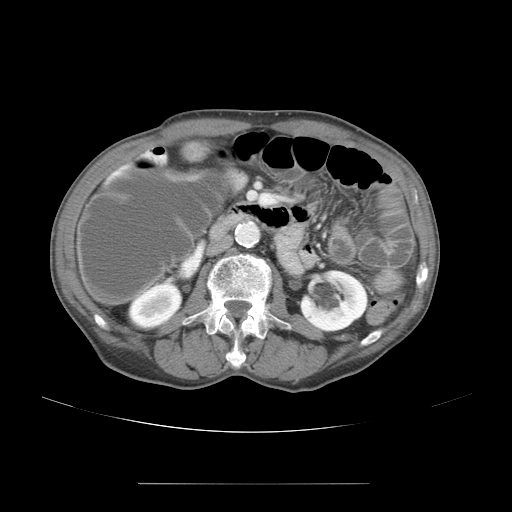
CT scan slice, 512x512 px

colon tumor: (180, 142, 207, 161), (164, 171, 198, 181)